Slice 579/629. Computed tomography. Liver. 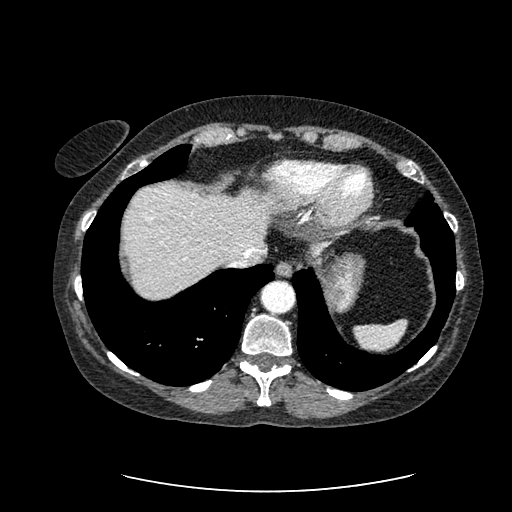
2 liver regions appear at 124, 184, 266, 296; 311, 239, 333, 256.